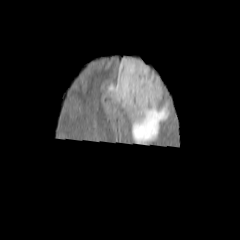
FLAIR MRI.
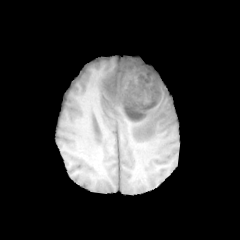
Same slice, T1-weighted MR image.
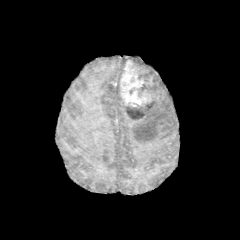
Same slice, post-contrast T1-weighted magnetic resonance.
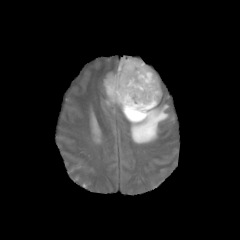
Same slice, T2-weighted MR image.
240x240 px
The non-enhancing tumor core is at 123 58 162 119. 2 edema regions appear at 102 56 144 107, 122 93 168 142. The enhancing tumor is located at 119 59 155 107.